Computed tomography. Liver. 512x512 px. 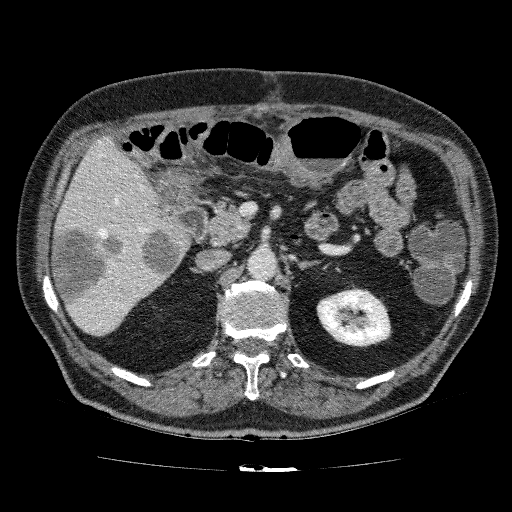 Kidney = box=[317, 289, 390, 346].
Liver = box=[54, 135, 190, 336].
Focal liver lesion = box=[139, 228, 184, 279]; box=[51, 225, 127, 306].